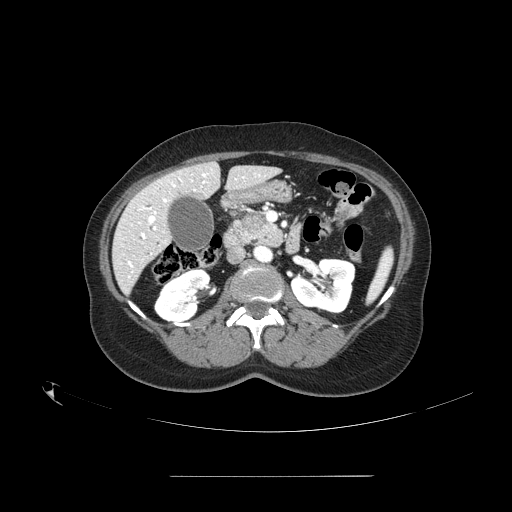
Image size 512x512, Computed tomography
The pancreas is at <bbox>232, 210, 282, 246</bbox>. The pancreatic tumor is at <bbox>242, 212, 265, 231</bbox>.